FLAIR MRI.
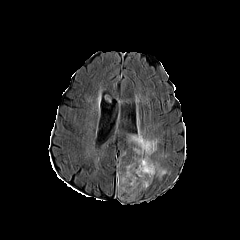
T1-weighted MR image.
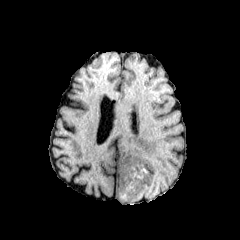
Post-contrast T1-weighted MR image.
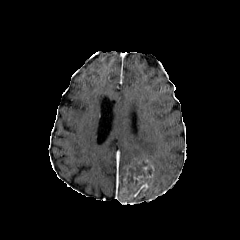
T2-weighted MR image.
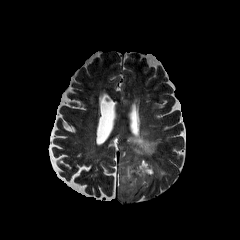
edema: region(128, 128, 159, 160); region(151, 161, 170, 179) | non-enhancing tumor core: region(127, 162, 147, 185); region(123, 185, 134, 196) | enhancing tumor: region(117, 157, 154, 200)